Slice 61 of 155 | Brain
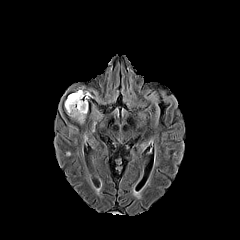
FLAIR MR.
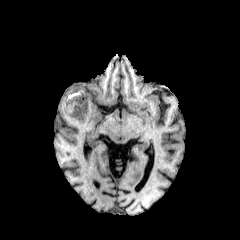
T1-weighted MR.
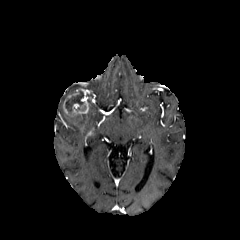
Post-contrast T1-weighted MRI.
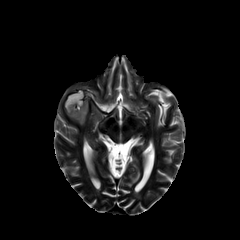
Same slice, T2-weighted MR.
The non-enhancing tumor core lies within box(65, 91, 83, 110). The edema is located at box(70, 114, 86, 125). The enhancing tumor is bounded by box(63, 88, 91, 118).